Slice 129/605 | 512x512 px | CT image
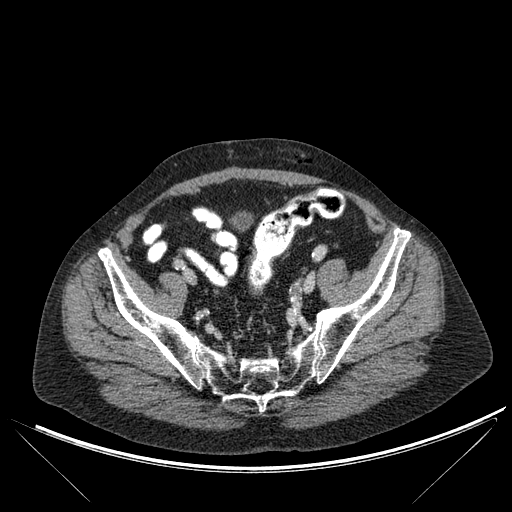 bone:
  - box=[98, 228, 410, 411]